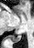

34x48 | Medial temporal lobe | Magnetic resonance
Posterior hippocampus at 12:35:20:42.